Slice 93 of 155 | Head | Image size 240x240
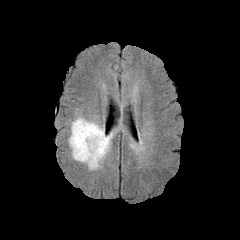
FLAIR magnetic resonance.
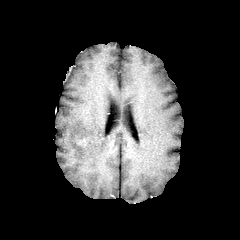
Same slice, T1-weighted magnetic resonance.
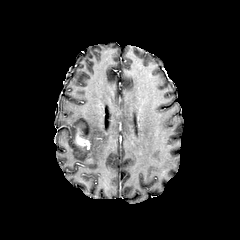
Same slice, post-contrast T1-weighted MR image.
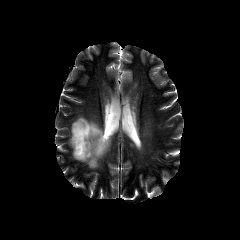
T2-weighted magnetic resonance of the same slice.
The enhancing tumor is at region(76, 135, 89, 149). The edema lies within region(68, 115, 117, 169).